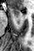

Hippocampus, MRI
The anterior hippocampus is located at (13,10,21,17).